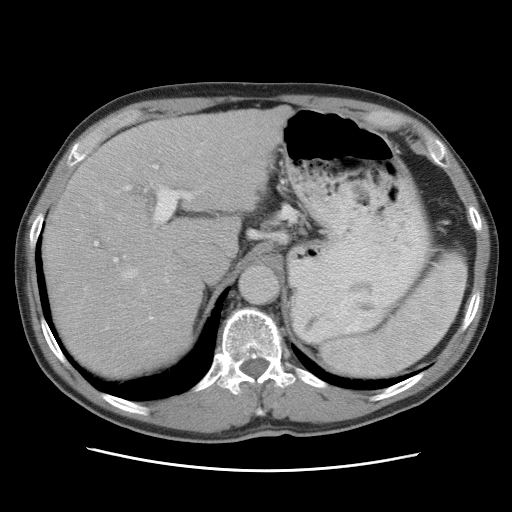
CT image
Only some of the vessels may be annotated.
Hepatic vessel at left=124, top=186, right=130, bottom=190; left=113, top=258, right=116, bottom=262; left=153, top=189, right=179, bottom=222; left=98, top=205, right=102, bottom=209; left=142, top=289, right=145, bottom=292; left=106, top=326, right=108, bottom=329; left=93, top=241, right=97, bottom=245; left=153, top=165, right=157, bottom=168; left=183, top=194, right=190, bottom=196; left=123, top=256, right=125, bottom=258; left=121, top=269, right=136, bottom=278; left=197, top=151, right=199, bottom=154; left=201, top=143, right=204, bottom=144; left=150, top=318, right=153, bottom=319.